36x50 px | MRI | Slice index 9

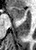 Segmented structures:
* anterior hippocampus: rect(7, 6, 25, 20)